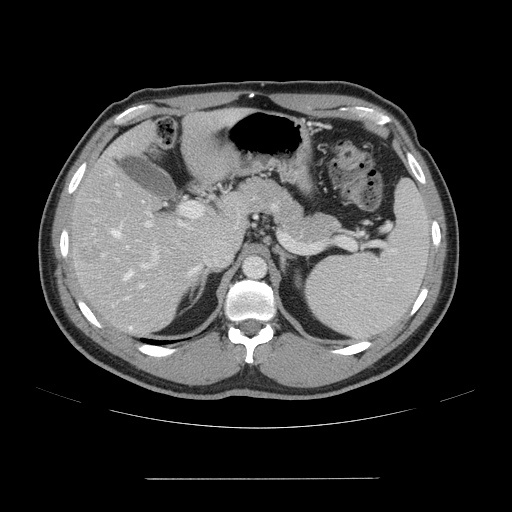
512x512 | CT slice | Abdomen
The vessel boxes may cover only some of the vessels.
{
  "partial": true,
  "hepatic_vessel": {
    "n_total": 16,
    "boxes": [
      "125, 297, 128, 298",
      "178, 222, 186, 226",
      "93, 229, 95, 234",
      "154, 252, 157, 256",
      "117, 192, 119, 195",
      "112, 303, 114, 306",
      "116, 184, 118, 185",
      "145, 221, 151, 226",
      "146, 211, 149, 214",
      "111, 230, 120, 236",
      "141, 264, 149, 267",
      "96, 200, 98, 201",
      "120, 222, 122, 226",
      "139, 284, 143, 287",
      "123, 270, 132, 280"
    ]
  },
  "liver_tumor": [
    "78, 247, 102, 263"
  ]
}